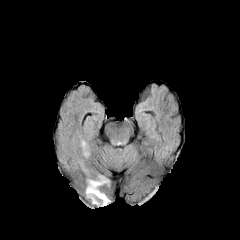
FLAIR MR image.
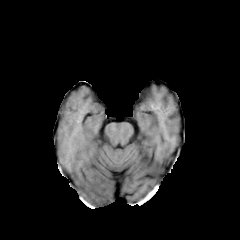
Same slice, T1-weighted magnetic resonance.
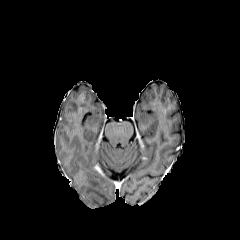
Post-contrast T1-weighted magnetic resonance.
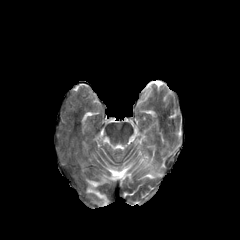
Same slice, T2-weighted MR image.
Image size 240x240
<segmentation>
  <edema>[x1=86, y1=175, x2=109, y2=206]</edema>
</segmentation>